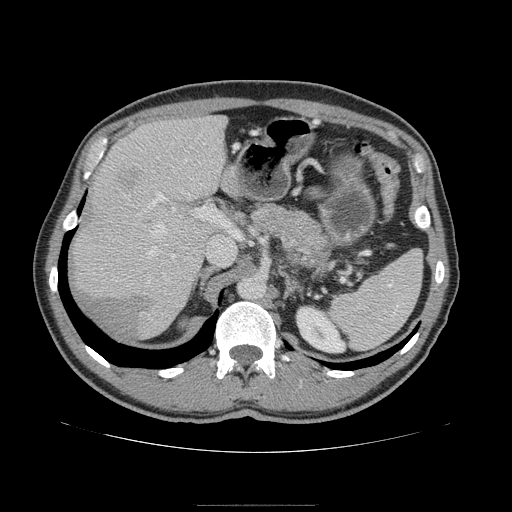

Computed tomography | Abdomen

The pancreatic tumor is at (311,251,324,261). The pancreas is bounded by (250,204,333,273).